Field of view 430x430 mm; 512x512 px; CT; Abdomen
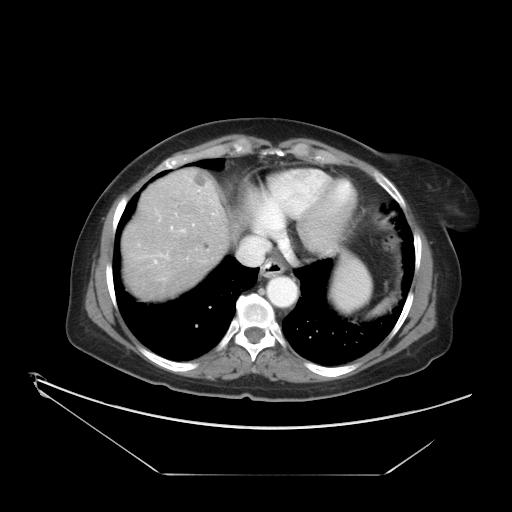

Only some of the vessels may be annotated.
Findings:
* liver tumor: l=195, t=176, r=207, b=188